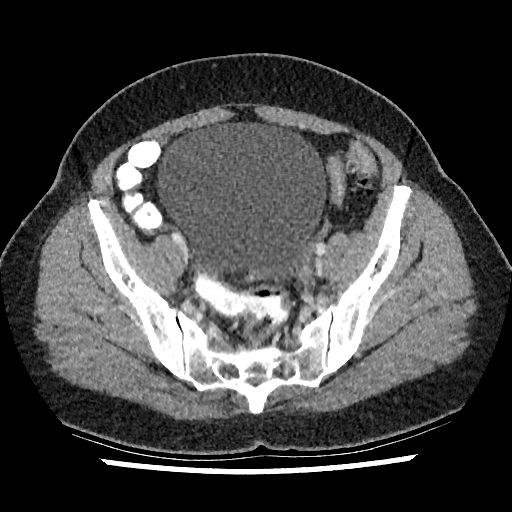 CT slice
The urinary bladder lies within 157, 121, 325, 290.